Slice 35/588, CT scan slice
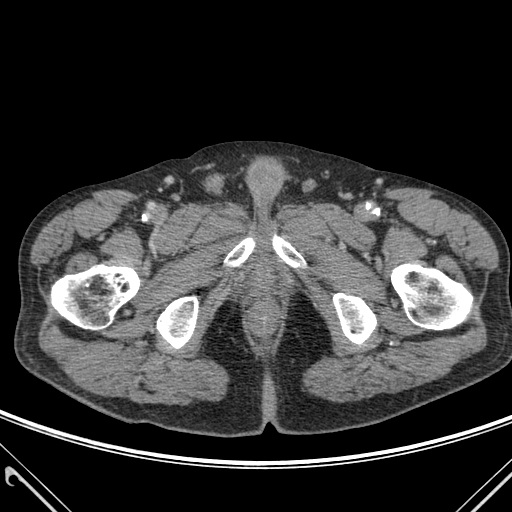

Bone = rect(333, 293, 376, 343); rect(51, 265, 139, 329); rect(157, 297, 197, 348); rect(391, 264, 472, 329); rect(273, 235, 305, 267); rect(224, 238, 254, 266).